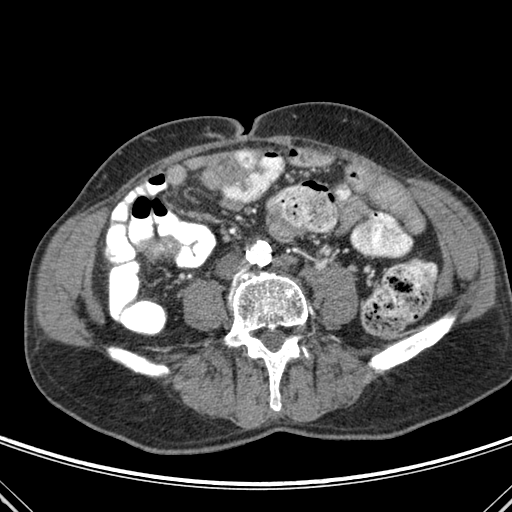

CT scan slice

bone: 224:272:308:410, 108:347:168:375, 369:316:454:371